Brain. Image size 240x240.
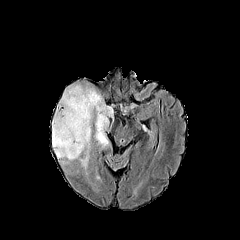
FLAIR MRI.
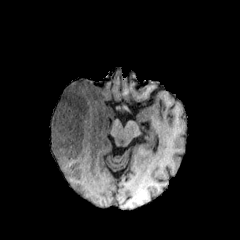
T1-weighted MR.
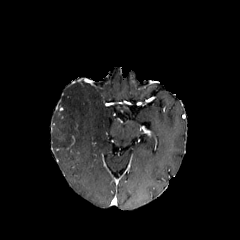
Post-contrast T1-weighted MR image.
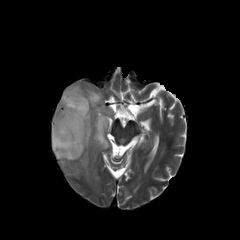
T2-weighted MR image of the same slice.
The edema appears at 51,81,114,179.